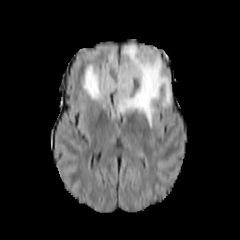
FLAIR MRI.
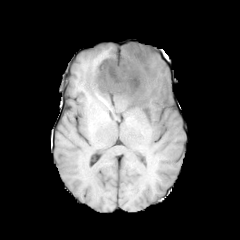
T1-weighted MR.
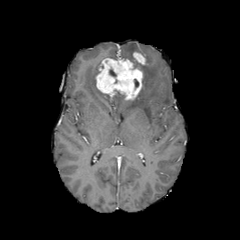
Same slice, post-contrast T1-weighted MRI.
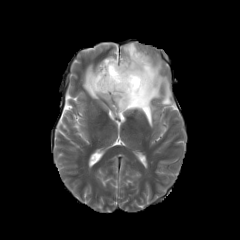
T2-weighted MR.
Head
Enhancing tumor: bounding box (133,53,145,64), (95,58,142,100).
Edema: bounding box (82,43,171,127).
Non-enhancing tumor core: bounding box (113,91,130,101).